Slice 36/171; Abdomen; Field of view 346x346 mm; CT scan slice 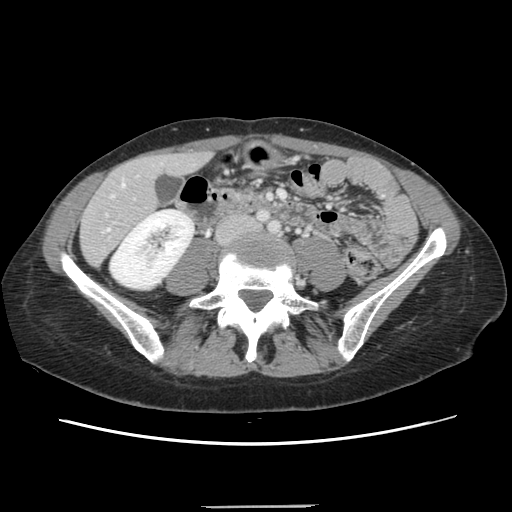
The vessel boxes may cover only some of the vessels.
hepatic_vessel:
  - 110, 195, 113, 197
  - 106, 229, 108, 231
  - 122, 181, 124, 186